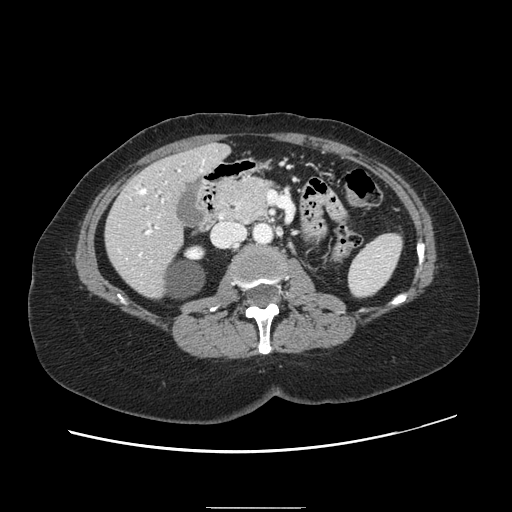 CT slice
- pancreatic tumor: l=243, t=201, r=252, b=210
- pancreas: l=216, t=177, r=272, b=223